Slice index 89. 512x512 px. Abdomen. CT slice.
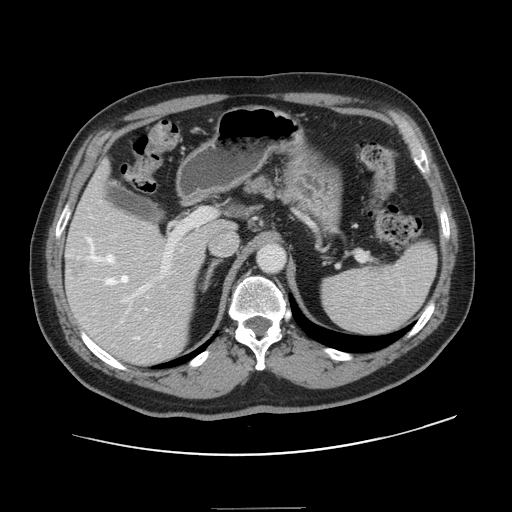
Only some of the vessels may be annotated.
The liver tumor is bounded by x1=68 y1=259 x2=85 y2=276. 7 hepatic vessel regions are bounded by x1=122 y1=283 x2=150 y2=301, x1=121 y1=276 x2=127 y2=282, x1=86 y1=237 x2=102 y2=260, x1=107 y1=278 x2=116 y2=284, x1=106 y1=255 x2=113 y2=262, x1=162 y1=241 x2=174 y2=271, x1=135 y1=337 x2=139 y2=339.